512x512 px, Slice index 238, CT slice 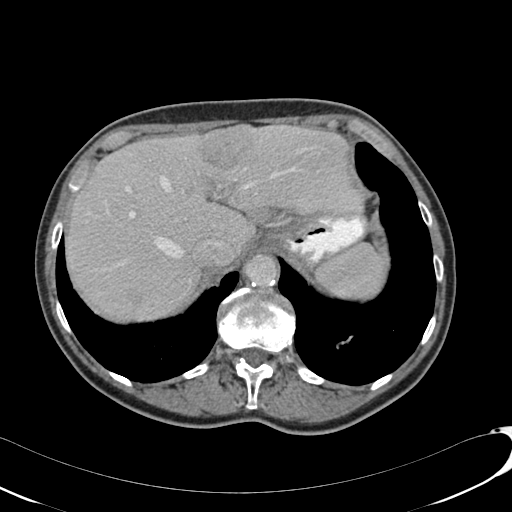 Annotated regions:
* focal liver lesion: 130, 291, 140, 304; 200, 126, 254, 168
* liver: 66, 124, 362, 319